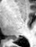
MRI, Hippocampus, Image size 36x47
{"posterior_hippocampus": ["region(12, 37, 16, 40)"]}